FLAIR MR image.
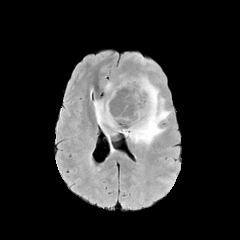
T1-weighted MR image.
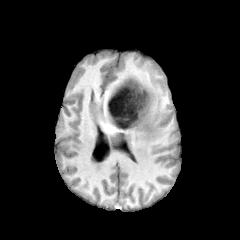
Post-contrast T1-weighted MRI.
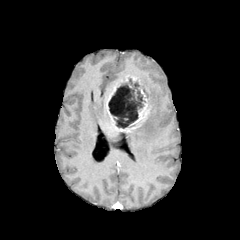
T2-weighted MR image.
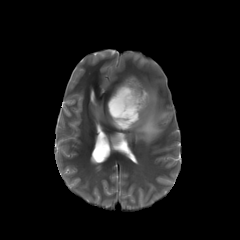
240x240 px.
2 edema regions are located at (93,100,115,152), (118,78,170,144). 2 enhancing tumor regions appear at (106,86,116,113), (131,103,147,124). The non-enhancing tumor core lies within (108,79,147,128).